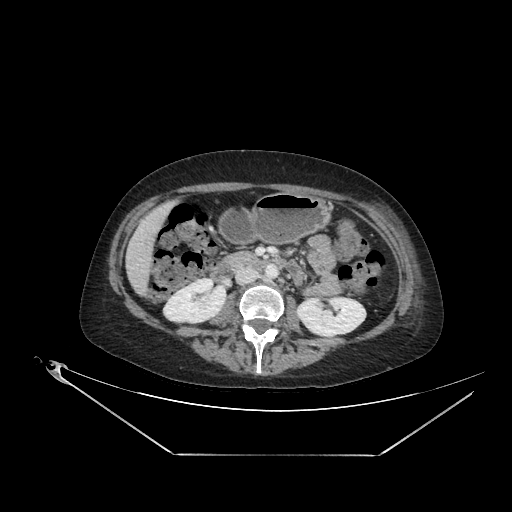 CT scan slice
Segmented structures:
- kidney: x1=297 y1=298 x2=365 y2=335, x1=164 y1=278 x2=225 y2=322
- liver: x1=121 y1=212 x2=162 y2=298